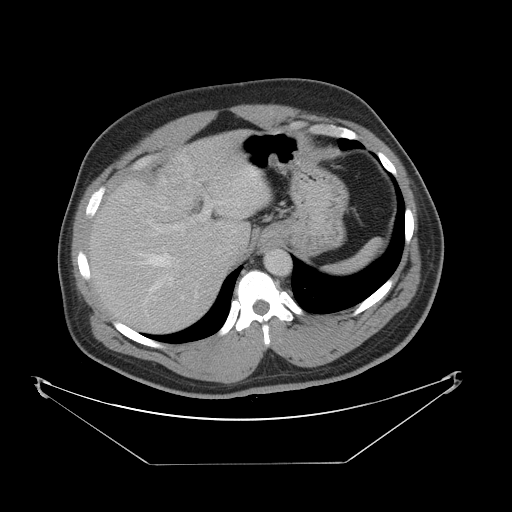

Liver | Computed tomography

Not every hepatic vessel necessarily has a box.
Hepatic vessel = 156:223:184:234, 200:253:206:258, 212:240:233:260, 213:201:218:202, 188:213:206:224, 168:280:171:284, 222:194:247:206, 146:254:169:265, 160:279:163:282, 201:227:210:239, 200:243:208:248, 152:284:159:289, 195:248:197:249.
Liver tumor = 160:156:192:195.